CT image. 512x512. Slice 27 of 92.
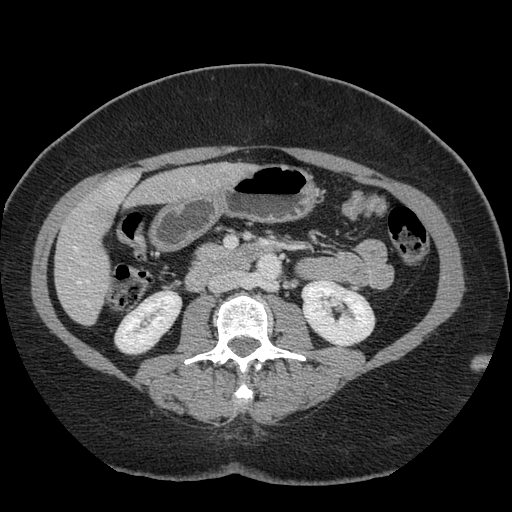

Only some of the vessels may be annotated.
The liver tumor is at (90, 208, 112, 221). 3 hepatic vessel regions are bounded by (74, 247, 78, 251), (88, 304, 89, 306), (77, 280, 88, 283).